Slice 178/252, Chest, CT scan slice
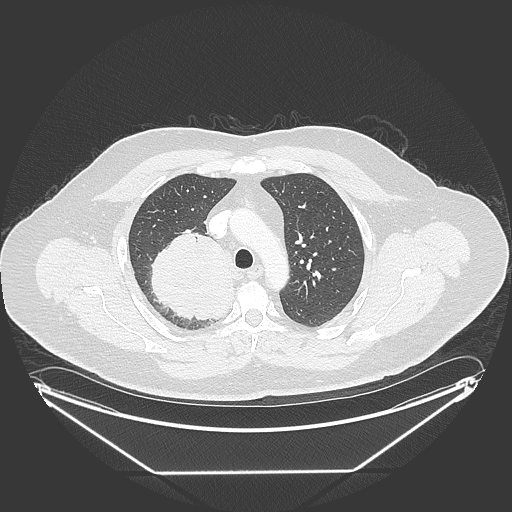

<segmentation>
  <lung_tumor>148, 230, 233, 325</lung_tumor>
</segmentation>